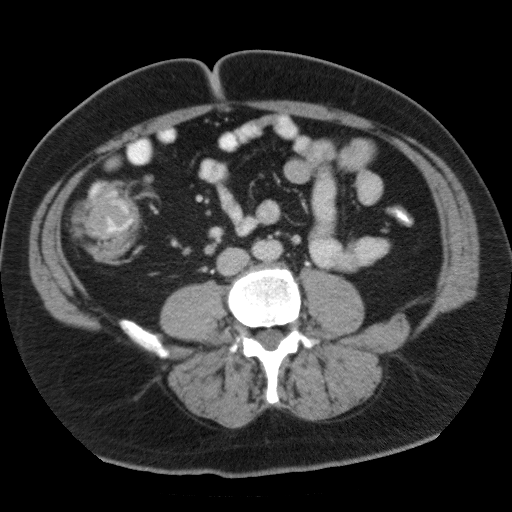 CT
Colon tumor: bounding box [71,182,132,258].